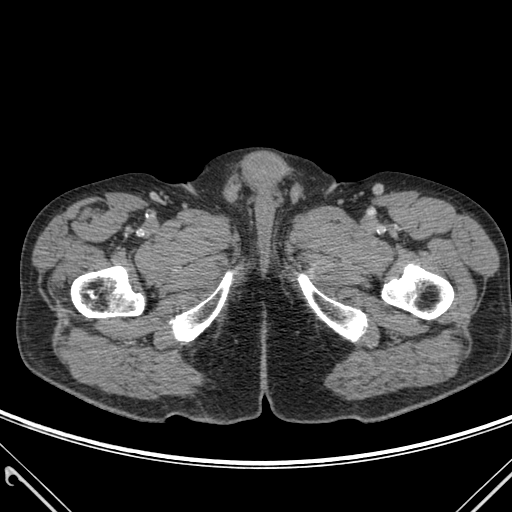 CT scan slice.
Bone: bounding box bbox(298, 274, 366, 340); bbox(71, 266, 144, 317); bbox(382, 264, 453, 319); bbox(170, 272, 231, 341).